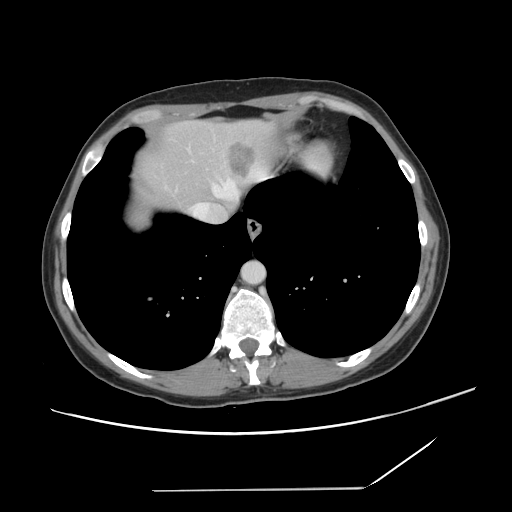

Abdomen | Computed tomography
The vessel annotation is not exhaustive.
Hepatic vessel = <bbox>187, 146, 189, 151</bbox>, <bbox>213, 178, 235, 198</bbox>, <bbox>248, 169, 266, 179</bbox>.
Liver tumor = <bbox>230, 145, 256, 177</bbox>.